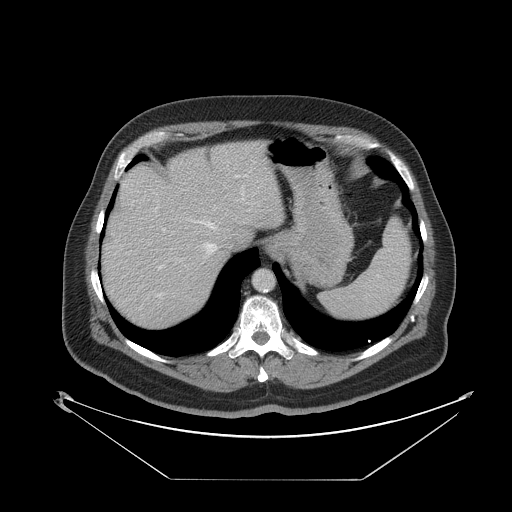

Liver; Computed tomography
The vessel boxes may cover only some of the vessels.
hepatic vessel: 191,220,216,229; 162,228,164,231; 235,175,239,176; 154,208,156,211; 202,242,216,257; 158,266,160,269; 158,294,161,296